FLAIR MR image.
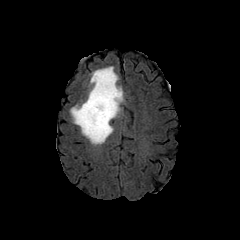
T1-weighted MRI.
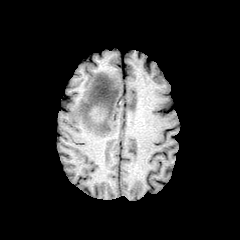
Post-contrast T1-weighted MRI.
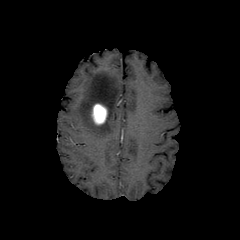
T2-weighted MR.
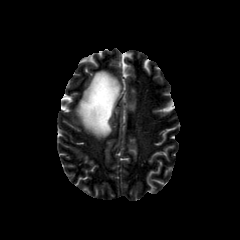
Image size 240x240; Brain
The edema lies within box=[69, 66, 123, 144]. The enhancing tumor lies within box=[91, 103, 107, 124].